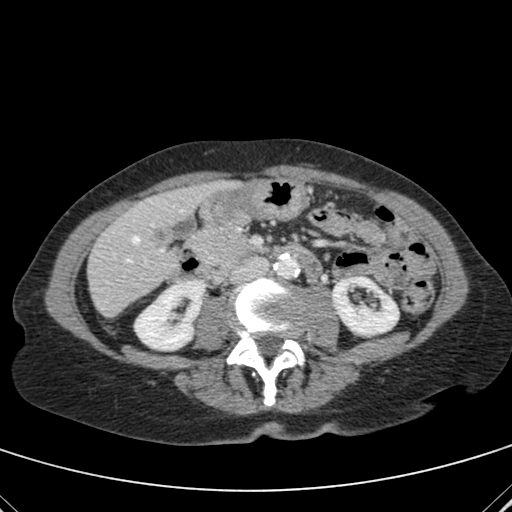
Computed tomography
Kidney: <box>333,279,398,334</box>, <box>135,281,204,349</box>.
Liver: <box>88,180,241,316</box>.
Focal liver lesion: <box>148,226,172,247</box>.